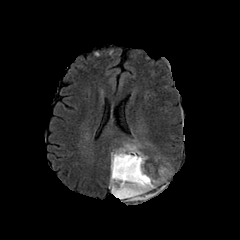
FLAIR MRI.
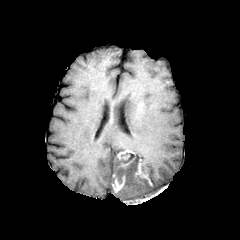
T1-weighted MR.
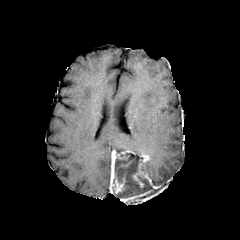
Same slice, post-contrast T1-weighted MRI.
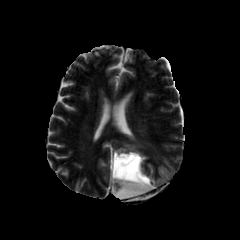
T2-weighted MR.
Brain
enhancing tumor: <box>110,151,123,193</box> | non-enhancing tumor core: <box>114,151,158,201</box> | edema: <box>114,144,144,155</box>, <box>140,160,157,184</box>